CT slice, Image width 373 mm

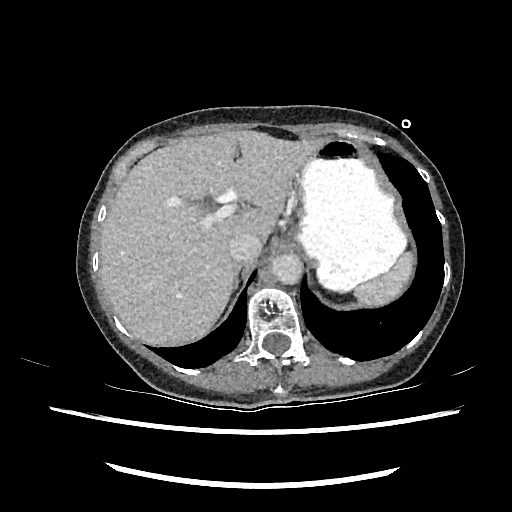 The liver appears at (101,131,323,344).